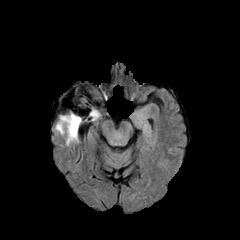
FLAIR magnetic resonance.
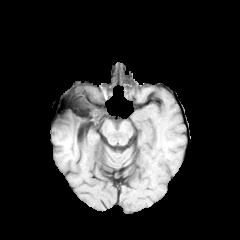
T1-weighted MR image.
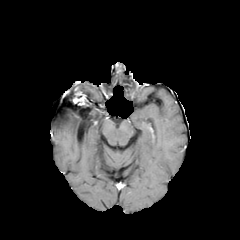
Post-contrast T1-weighted magnetic resonance.
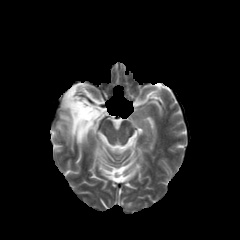
T2-weighted MR image.
240x240 px
edema:
  - 90:109:101:121
  - 54:116:81:145
non-enhancing_tumor_core:
  - 60:112:84:133
  - 77:102:95:121